Image width 426 mm. Slice index 43. Computed tomography.

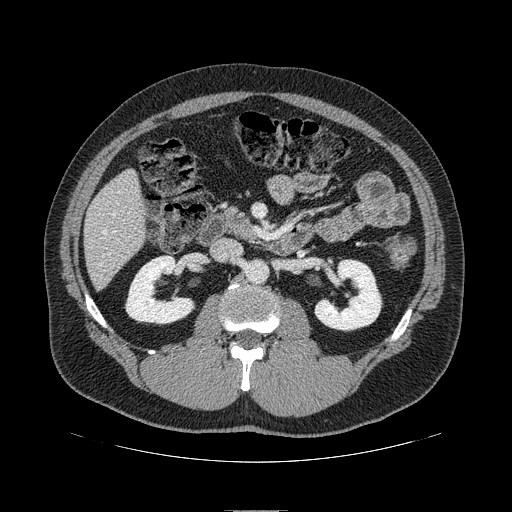

{"pancreas": ["[226,208,253,239]"]}